CT scan slice; Image width 391 mm

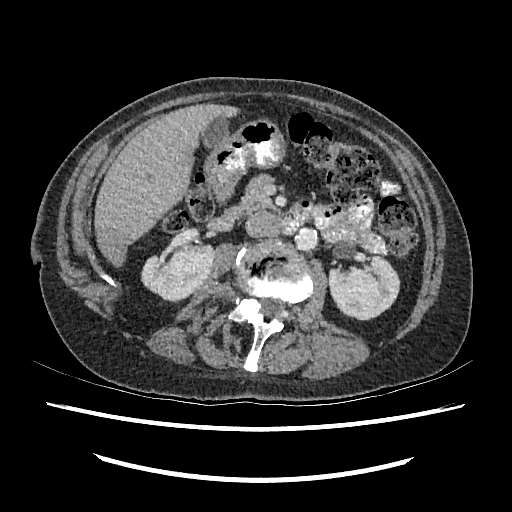 Kidney = 142 246 214 300, 329 253 399 319.
Focal liver lesion = 109 231 131 251.
Liver = 96 104 237 265.